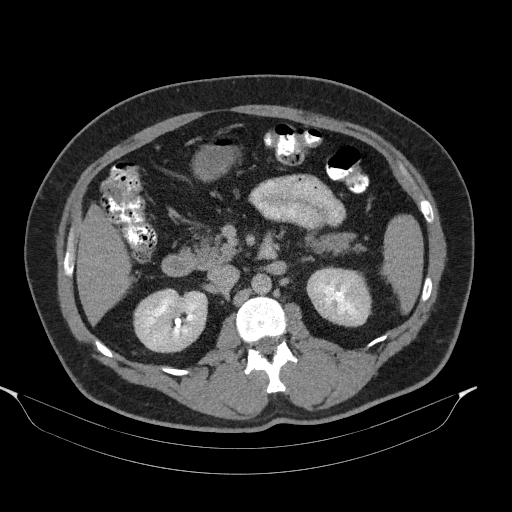 512x512 px, Computed tomography

{
  "pancreas": [
    "rect(306, 233, 363, 253)",
    "rect(189, 230, 234, 268)"
  ]
}